CT; Image width 360 mm

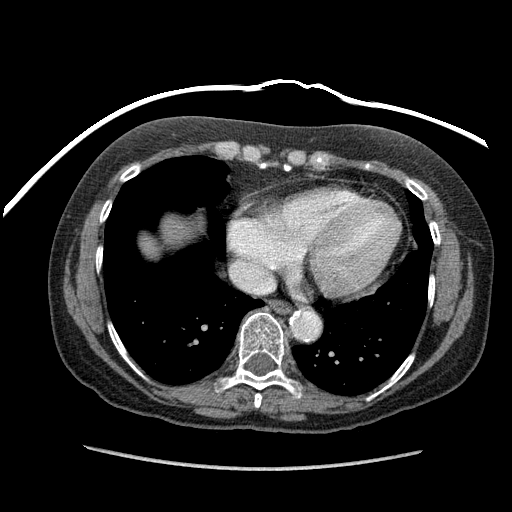
The liver is at left=140, top=215, right=201, bottom=260.